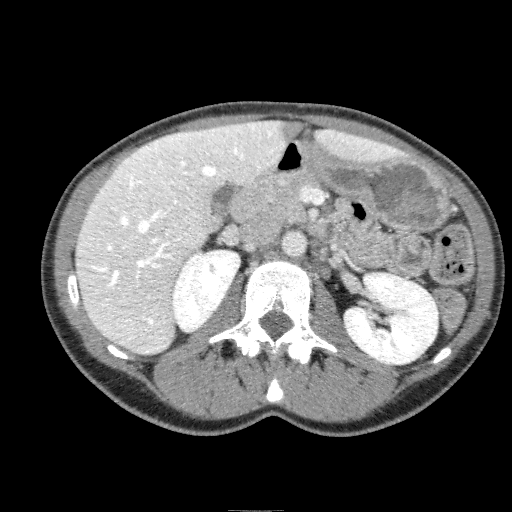

CT slice | Liver

2 kidney regions appear at left=172, top=250, right=239, bottom=331; left=344, top=273, right=437, bottom=363. 2 liver regions are located at left=313, top=129, right=405, bottom=161; left=75, top=120, right=304, bottom=353. 2 hepatic lesion regions appear at left=279, top=122, right=303, bottom=142; left=199, top=212, right=221, bottom=233.